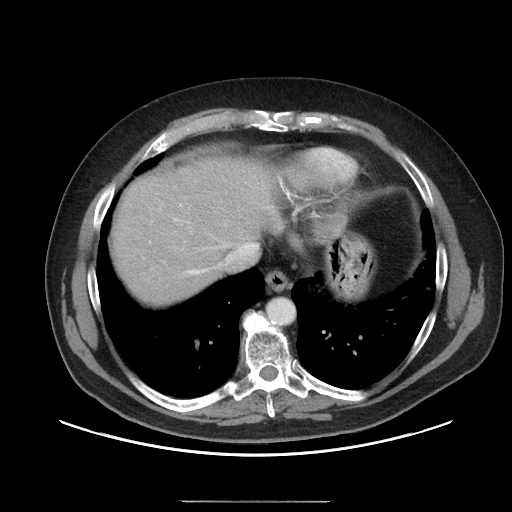 CT
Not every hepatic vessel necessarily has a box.
hepatic_vessel:
  - bbox(188, 237, 258, 273)